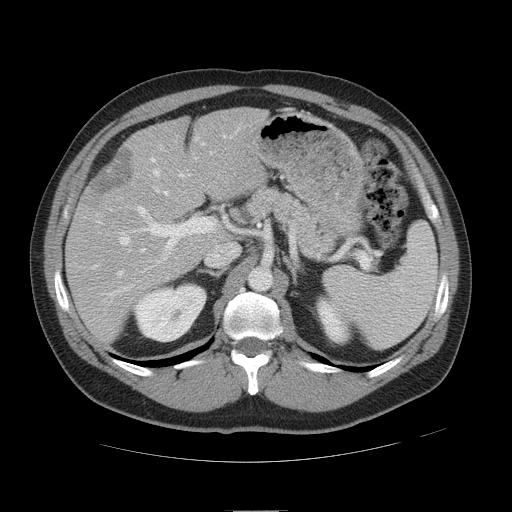 Computed tomography. Abdomen.

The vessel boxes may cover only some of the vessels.
Liver tumor: bounding box 92,149,134,195.
Most prominent 15 of 18 hepatic vessel regions: bounding box 179,174,183,176; 138,222,160,234; 138,206,146,215; 151,158,155,161; 165,220,191,250; 164,191,167,194; 154,170,159,175; 117,271,122,274; 147,216,149,220; 163,257,165,259; 223,135,225,137; 155,187,158,191; 141,249,144,251; 195,137,198,140; 120,232,129,244.